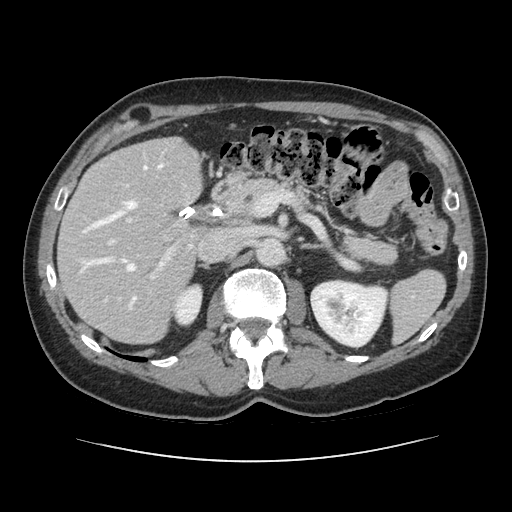

CT slice, 512x512
2 pancreas regions appear at 229,179,285,213; 344,238,397,265.